512x512 px | CT slice
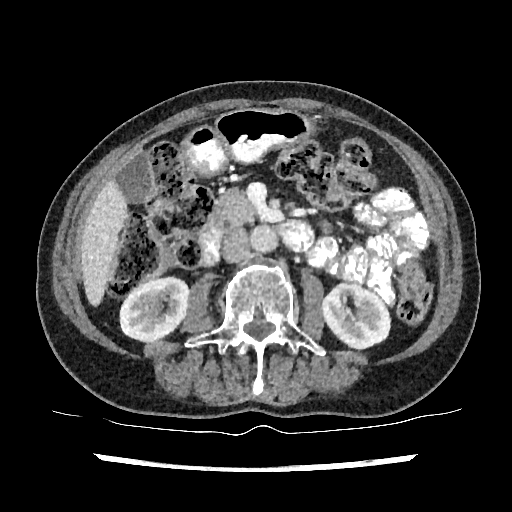

kidney:
  - x1=120, y1=278, x2=188, y2=342
  - x1=323, y1=285, x2=389, y2=347
liver:
  - x1=81, y1=181, x2=127, y2=304